Head
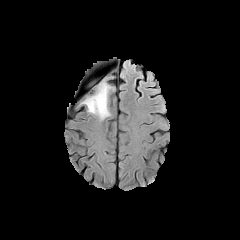
FLAIR MR.
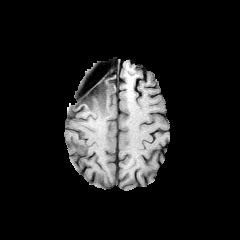
Same slice, T1-weighted magnetic resonance.
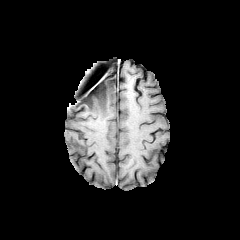
Post-contrast T1-weighted magnetic resonance.
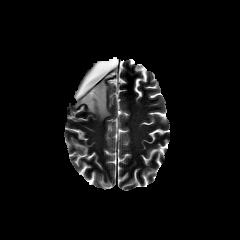
T2-weighted MR.
The edema lies within box(80, 78, 113, 120). The non-enhancing tumor core is bounded by box(82, 82, 104, 103).